CT slice. Field of view 350 mm wide, 0.70 mm slice spacing. 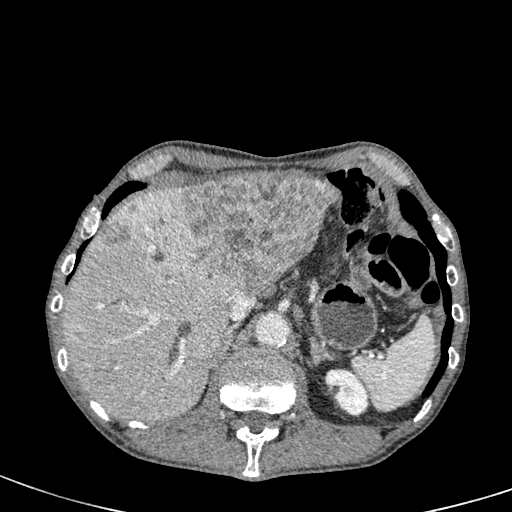
liver:
  - 259 278 277 296
  - 63 187 243 421
  - 284 173 316 178
focal_liver_lesion:
  - 184 174 336 294
  - 100 223 132 242
kidney:
  - 324 367 372 419